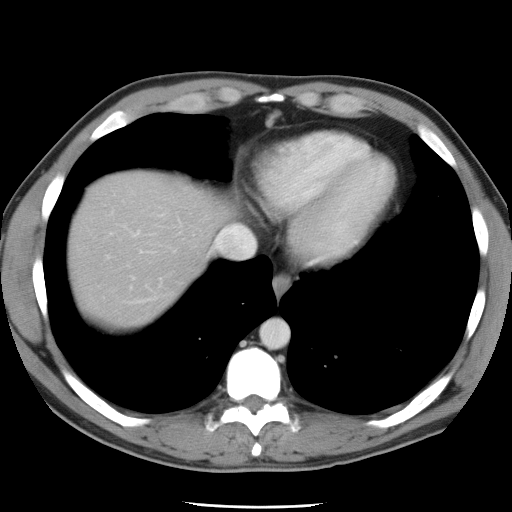 CT slice
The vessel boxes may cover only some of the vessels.
Hepatic vessel: bounding box (134, 232, 139, 235), (215, 226, 256, 257).